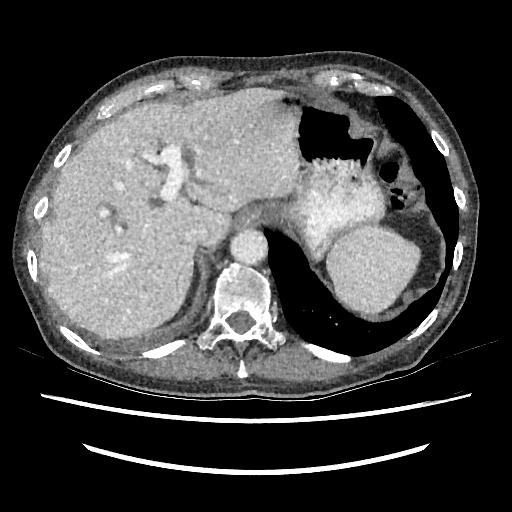 Image size 512x512; CT
The liver is bounded by 39 89 298 339.